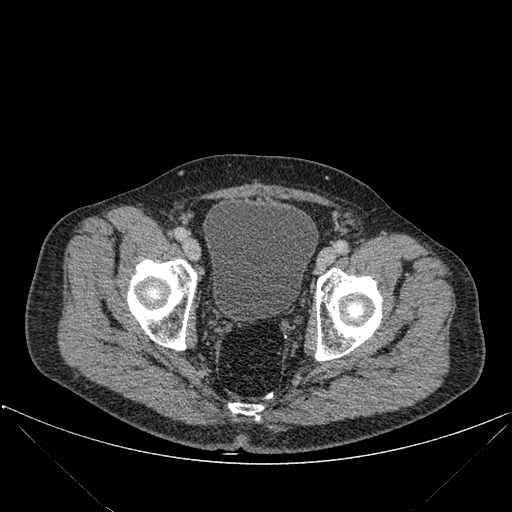

Computed tomography.

<segmentation>
  <urinary_bladder>region(203, 197, 318, 321)</urinary_bladder>
  <bone>region(127, 259, 196, 350); region(315, 268, 382, 360); region(228, 403, 263, 420)</bone>
</segmentation>